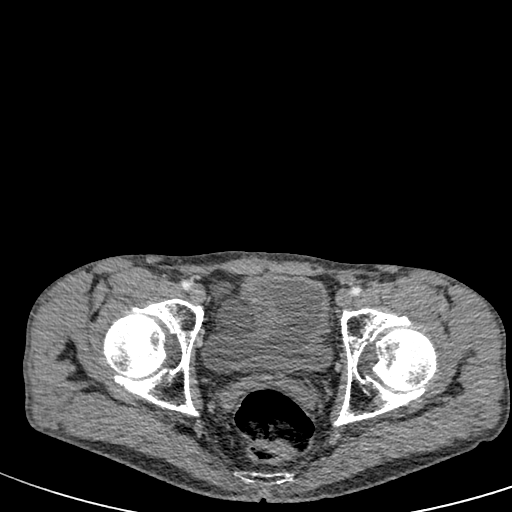 512x512 | Lower abdomen | CT slice
urinary_bladder:
  - <bbox>203, 273, 329, 378</bbox>